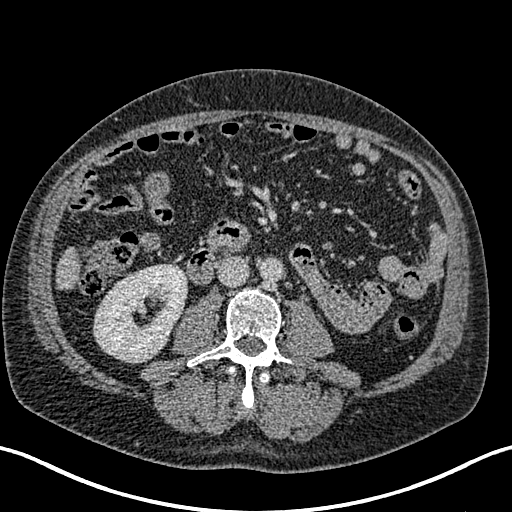
CT image. Kidney at 94:265:186:362.
Liver at 57:247:80:289.